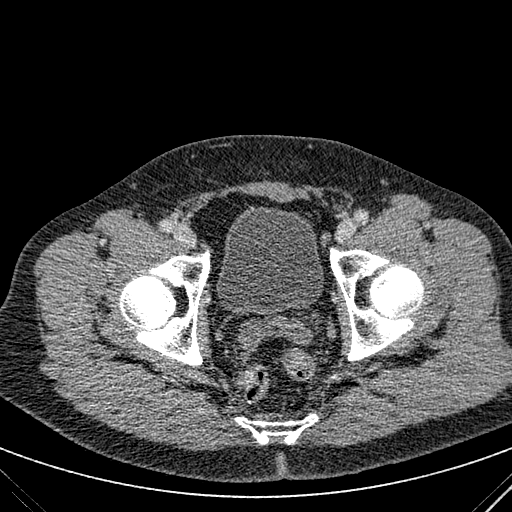
Image size 512x512 | CT

Segmented structures:
* urinary bladder: box=[217, 204, 324, 316]